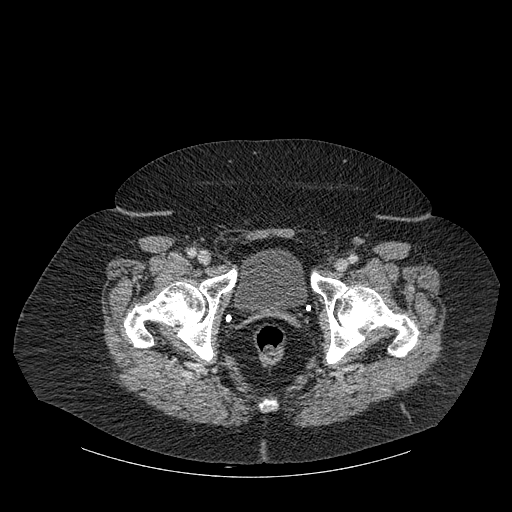 CT slice | Pelvis

Urinary bladder = (233, 248, 308, 321).
Bone = (124, 269, 236, 362), (260, 400, 276, 408), (311, 273, 418, 363).